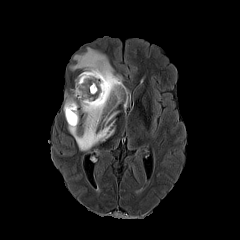
FLAIR MR image.
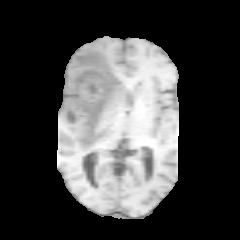
Same slice, T1-weighted magnetic resonance.
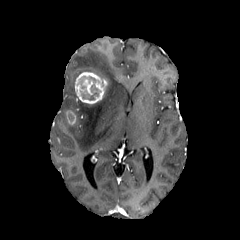
Post-contrast T1-weighted MR.
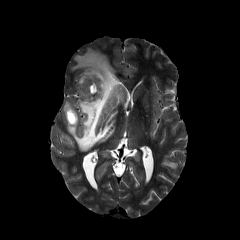
Same slice, T2-weighted MR.
Image size 240x240 | Brain
non-enhancing_tumor_core:
  - rect(81, 84, 99, 100)
edema:
  - rect(64, 47, 127, 151)
enhancing_tumor:
  - rect(75, 72, 104, 104)
  - rect(65, 109, 77, 125)